Abdomen. CT slice. Image size 512x512.
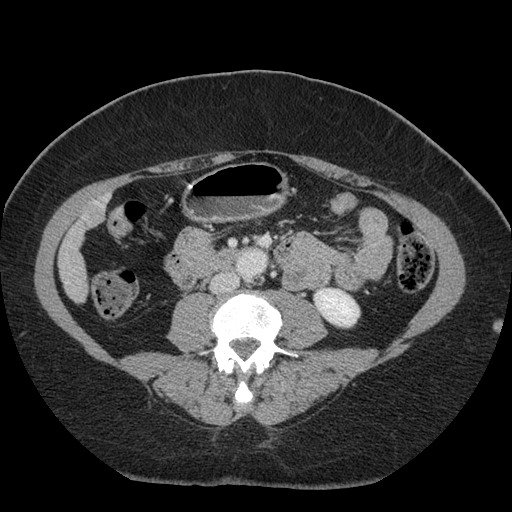
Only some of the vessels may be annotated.
Liver tumor at x1=86 y1=205 x2=101 y2=218.